CT image

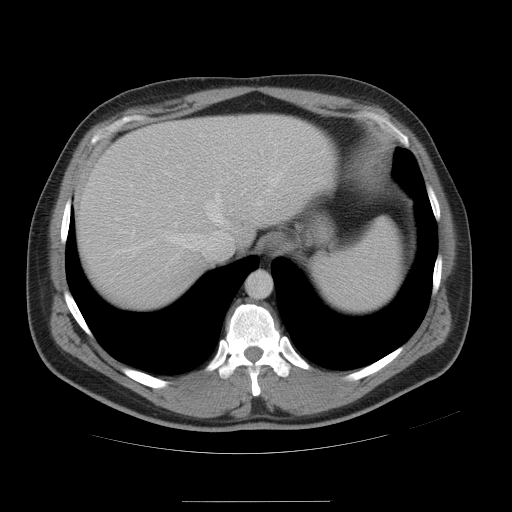
Spleen — (left=311, top=220, right=403, bottom=312).